Brain
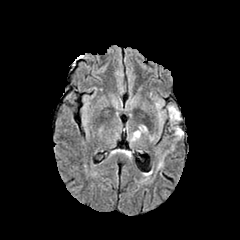
FLAIR magnetic resonance.
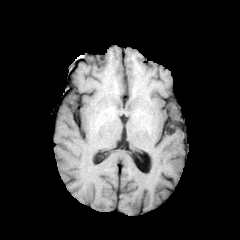
T1-weighted MR of the same slice.
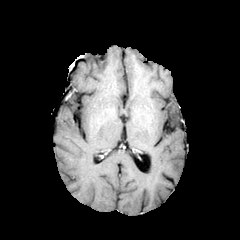
Post-contrast T1-weighted MR image of the same slice.
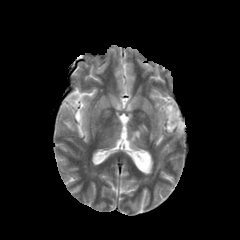
T2-weighted MR.
{
  "edema": [
    "[155,100,183,137]",
    "[131,127,142,140]"
  ]
}